Field of view 700x700 mm, Slice 480 of 707, CT image, 512x512

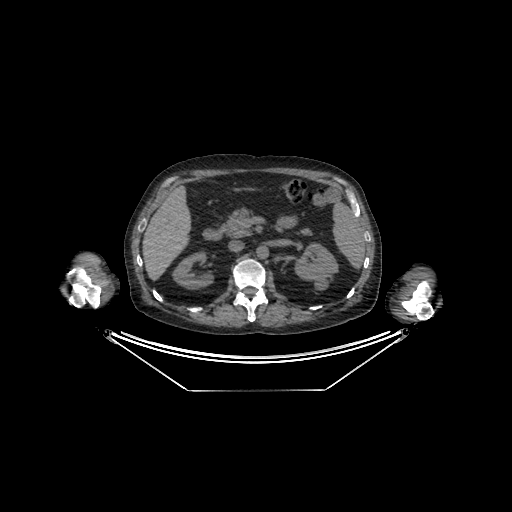
<segmentation>
  <liver>bbox(143, 186, 190, 280)</liver>
  <kidney>bbox(294, 242, 338, 290); bbox(172, 251, 213, 289)</kidney>
</segmentation>